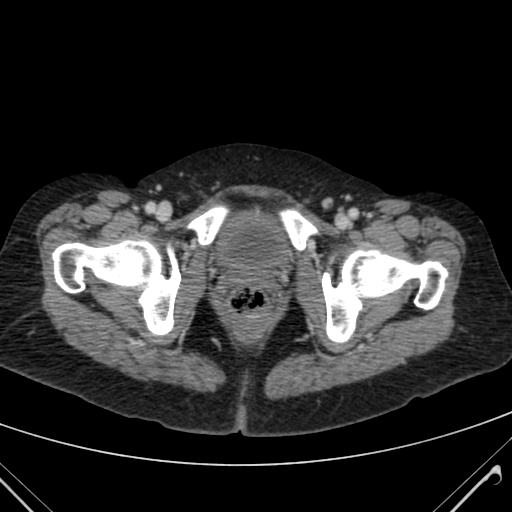 Pelvis; CT image
urinary_bladder:
  - x1=213, y1=211, x2=298, y2=279